CT scan slice | Slice 23 of 46

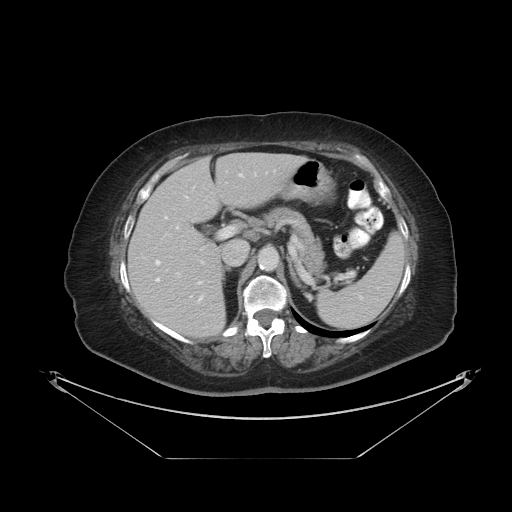 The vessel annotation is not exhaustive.
Hepatic vessel: 199,281,201,282; 165,216,166,218; 155,259,160,265; 176,226,178,227; 230,241,247,255; 219,226,234,237; 239,173,242,176; 201,260,203,262; 193,247,204,250; 155,277,160,281; 189,295,192,296; 177,272,178,274; 198,296,201,300; 254,173,255,174.